Field of view 375 mm wide, 1.50 mm slice spacing | CT image | Slice index 106 | Liver

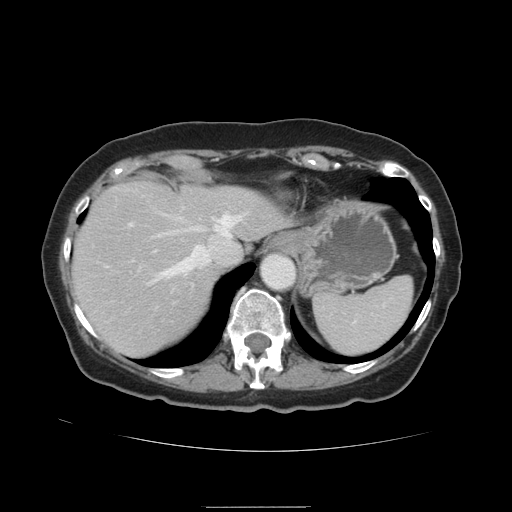
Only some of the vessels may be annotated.
hepatic_vessel:
  - <box>212,218,214,219</box>
  - <box>128,224,130,225</box>
  - <box>192,246,208,263</box>
  - <box>152,257,197,281</box>
  - <box>213,214,243,236</box>